Slice index 138 | Computed tomography | Lower abdomen

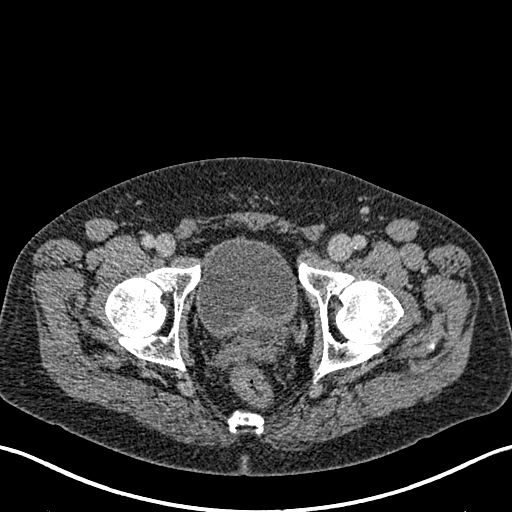

<segmentation>
  <urinary_bladder>{"x1": 195, "y1": 236, "x2": 297, "y2": 330}</urinary_bladder>
</segmentation>